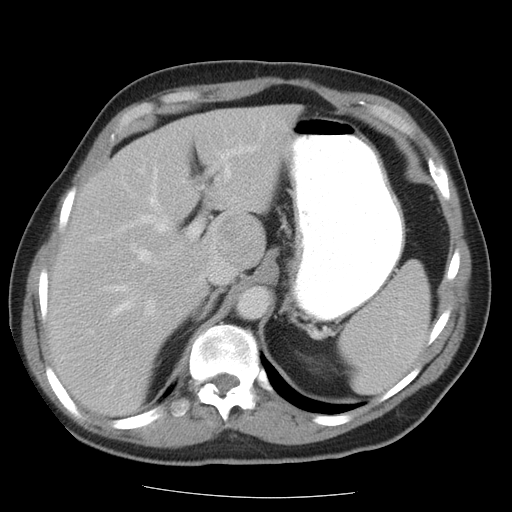 CT slice | Liver
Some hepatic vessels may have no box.
Top 15 of 19 hepatic vessel regions: bounding box rect(150, 180, 158, 207); rect(160, 266, 162, 268); rect(233, 197, 234, 199); rect(225, 164, 231, 181); rect(115, 301, 132, 312); rect(91, 238, 94, 240); rect(198, 186, 203, 188); rect(219, 145, 258, 158); rect(144, 302, 155, 314); rect(118, 215, 172, 231); rect(131, 244, 150, 262); rect(188, 222, 201, 236); rect(139, 166, 144, 172); rect(110, 286, 128, 290); rect(154, 168, 157, 177).
Liver tumor: bounding box rect(215, 213, 265, 268).